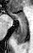
33x53, MR image
Segmented structures:
• anterior hippocampus: [8, 10, 25, 20]
• posterior hippocampus: [14, 20, 27, 44]